CT image, 512x512 px, Slice index 21 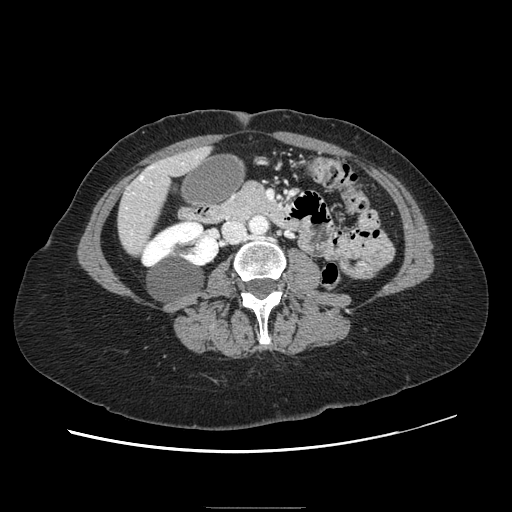

The pancreas is located at region(224, 182, 277, 220).